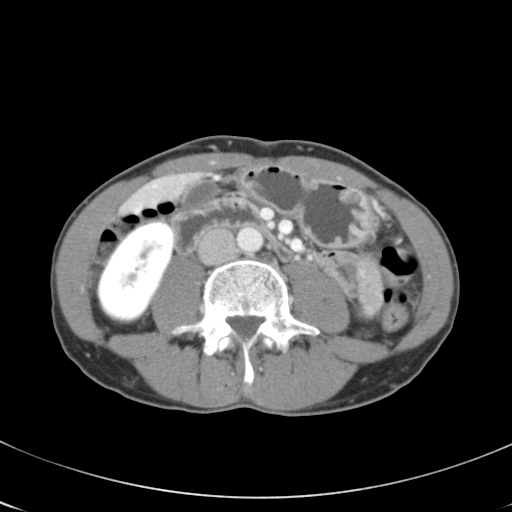 CT scan slice; 512x512 px; Liver
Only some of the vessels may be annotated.
The hepatic vessel appears at region(135, 205, 140, 210).